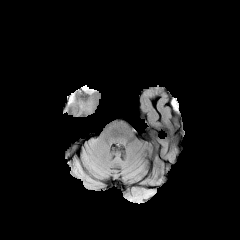
FLAIR MR image.
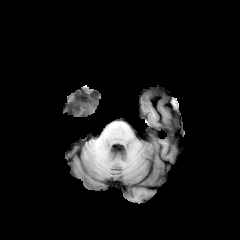
T1-weighted magnetic resonance.
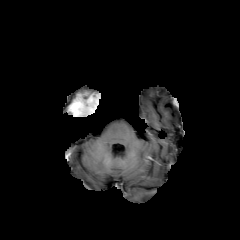
Post-contrast T1-weighted MRI of the same slice.
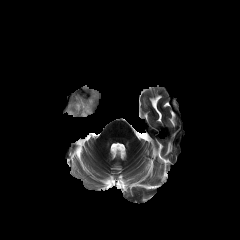
Same slice, T2-weighted MR image.
240x240 px, Head
The non-enhancing tumor core is located at x1=72 y1=94 x2=87 y2=101. The enhancing tumor lies within x1=70 y1=95 x2=97 y2=114.